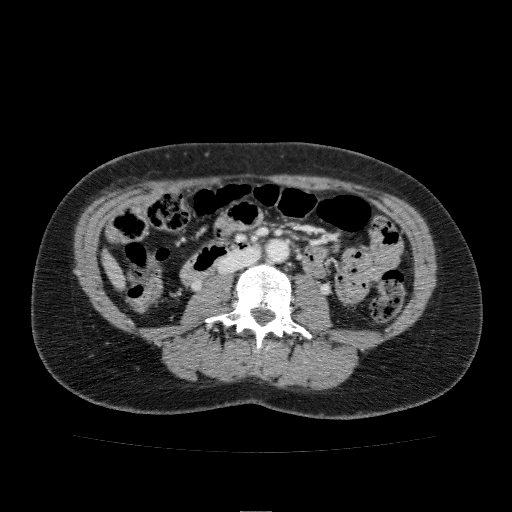

CT image | 512x512
{"liver": ["[102,251,125,286]"]}